FLAIR MR image.
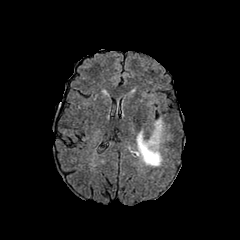
T1-weighted magnetic resonance.
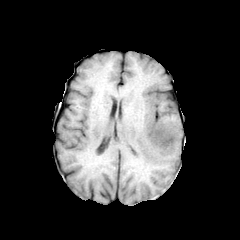
Post-contrast T1-weighted MR image.
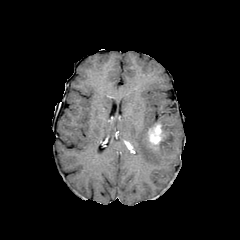
T2-weighted MR.
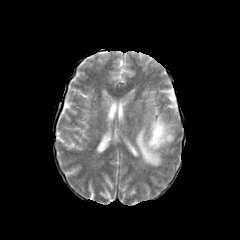
Brain, 240x240 px
enhancing tumor: {"x1": 147, "y1": 121, "x2": 169, "y2": 149} | edema: {"x1": 157, "y1": 117, "x2": 172, "y2": 142}, {"x1": 133, "y1": 127, "x2": 162, "y2": 166}